FLAIR magnetic resonance.
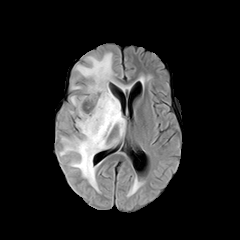
T1-weighted MR image.
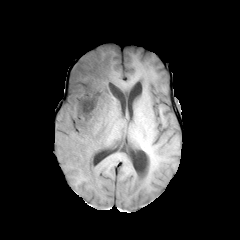
Post-contrast T1-weighted MRI.
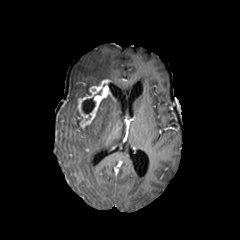
T2-weighted magnetic resonance.
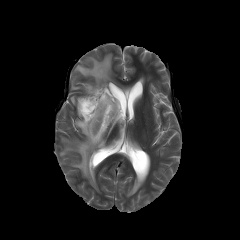
240x240 px.
2 edema regions appear at (x1=59, y1=97, x2=125, y2=190), (x1=77, y1=53, x2=112, y2=95). 3 non-enhancing tumor core regions are bounded by (x1=91, y1=94, x2=111, y2=123), (x1=80, y1=98, x2=95, y2=117), (x1=75, y1=86, x2=90, y2=129). The enhancing tumor is at (x1=78, y1=79, x2=110, y2=127).